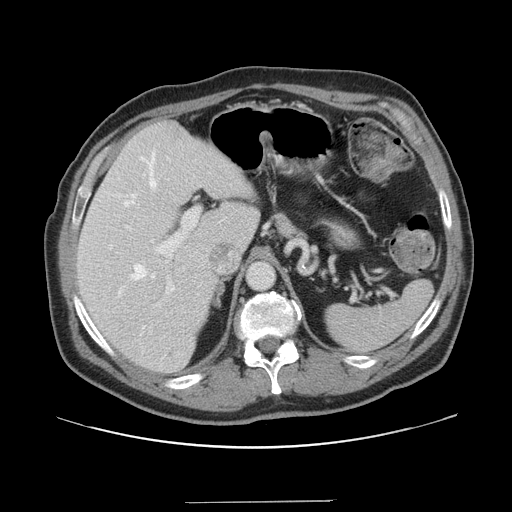

CT scan slice; Liver

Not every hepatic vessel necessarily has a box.
8 hepatic vessel regions appear at 157, 304, 160, 305; 131, 264, 146, 279; 124, 194, 136, 206; 142, 326, 145, 328; 140, 151, 156, 189; 151, 275, 154, 277; 166, 276, 174, 294; 155, 208, 199, 262.